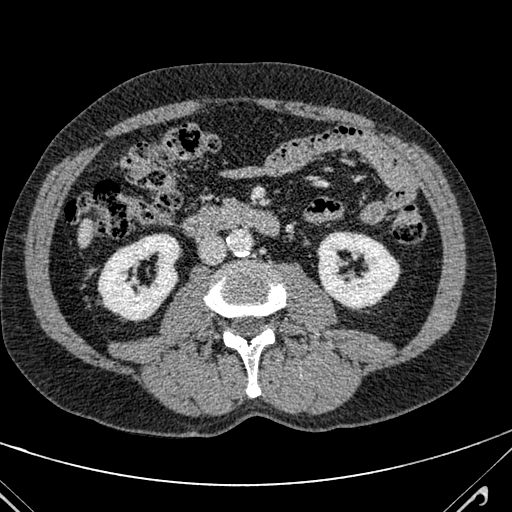

Computed tomography

Liver = region(79, 219, 92, 245).